Brain.
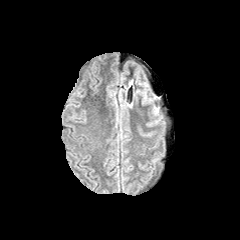
FLAIR magnetic resonance.
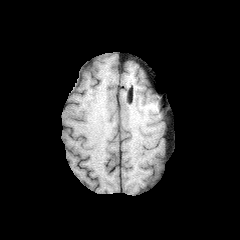
T1-weighted MR.
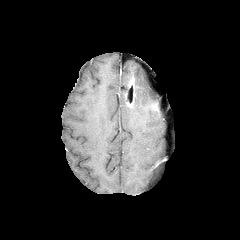
Same slice, post-contrast T1-weighted magnetic resonance.
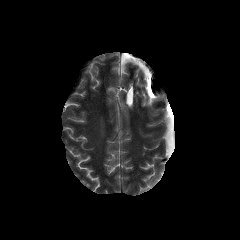
Same slice, T2-weighted magnetic resonance.
edema:
  - box=[132, 83, 152, 103]